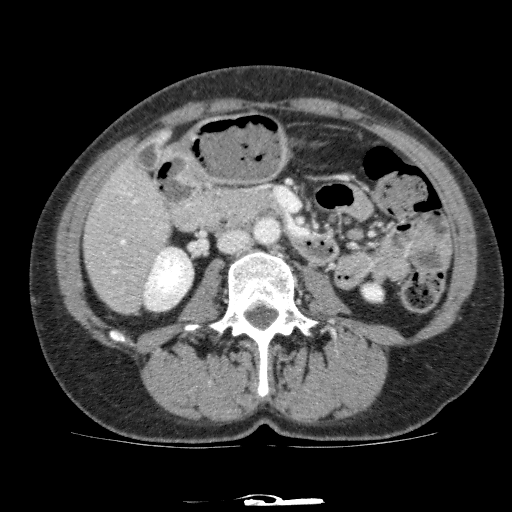
CT image
2 kidney regions are bounded by 144,248,193,310; 362,284,382,300. The liver is located at 83,156,170,315.